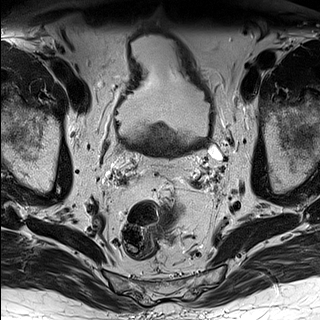
T2-weighted MR image.
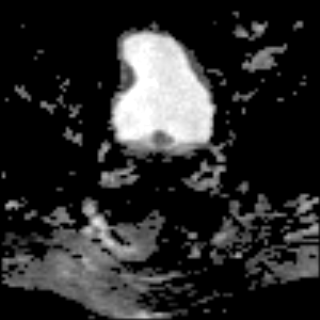
ADC MR image.
Prostate, 320x320
Annotated regions:
- prostate transition zone: (x1=149, y1=124, x2=176, y2=146)